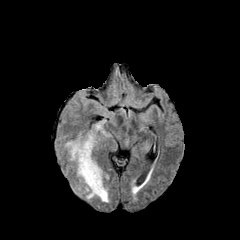
FLAIR MR image.
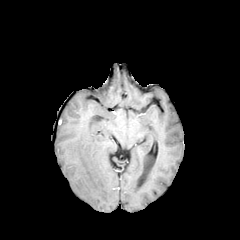
Same slice, T1-weighted MR image.
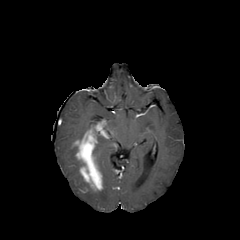
Post-contrast T1-weighted magnetic resonance of the same slice.
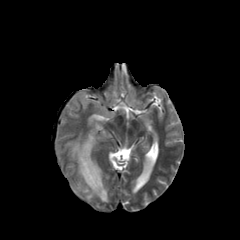
T2-weighted MR of the same slice.
Brain
The edema is located at region(64, 140, 109, 202). The enhancing tumor is bounded by region(74, 120, 108, 190).